FLAIR magnetic resonance.
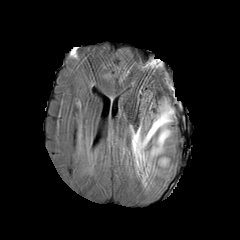
T1-weighted MR.
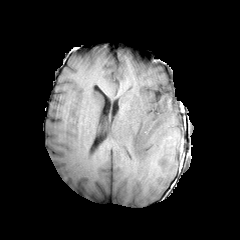
Post-contrast T1-weighted magnetic resonance.
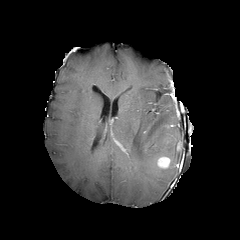
T2-weighted MR image.
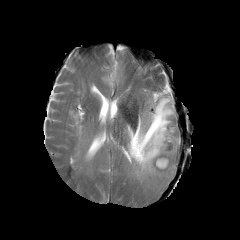
Image size 240x240 | Brain
Annotated regions:
* edema: rect(125, 99, 175, 181)
* enhancing tumor: rect(157, 157, 169, 167)